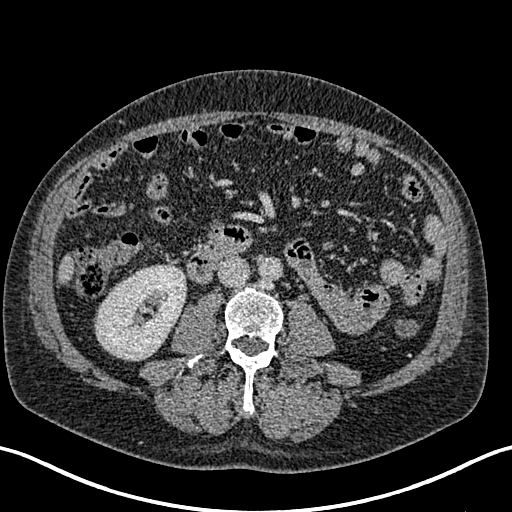 512x512, CT slice
<segmentation>
  <liver>rect(58, 254, 74, 283)</liver>
  <kidney>rect(96, 265, 185, 360)</kidney>
</segmentation>